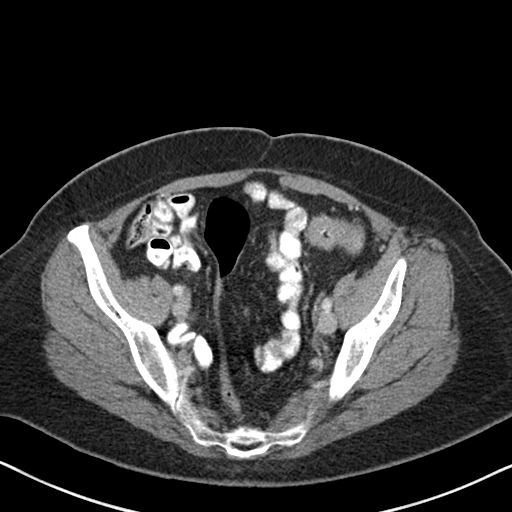 CT scan slice

The colon tumor lies within rect(309, 218, 364, 252).